Head
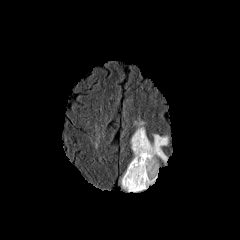
FLAIR magnetic resonance.
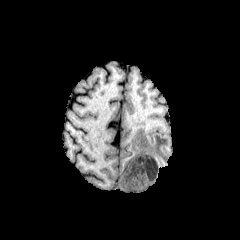
T1-weighted MRI.
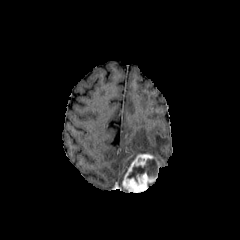
Post-contrast T1-weighted MRI of the same slice.
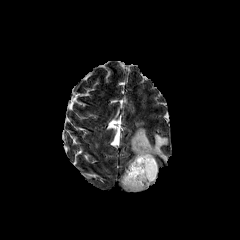
T2-weighted MRI of the same slice.
non-enhancing tumor core: 126, 158, 158, 182 | enhancing tumor: 122, 154, 154, 191 | edema: 130, 121, 168, 165